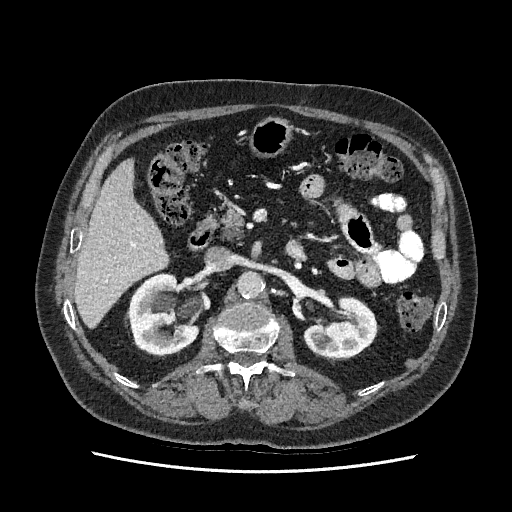

CT. 512x512.

Segmented structures:
- kidney: (305, 295, 375, 357), (130, 274, 197, 354)
- liver: (76, 161, 168, 327)